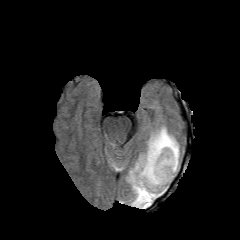
FLAIR MR image.
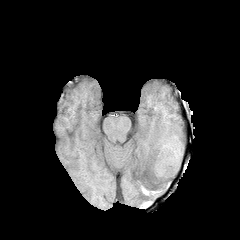
T1-weighted MR of the same slice.
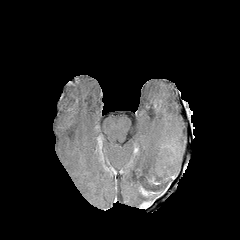
Post-contrast T1-weighted MR image.
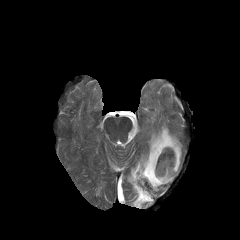
T2-weighted MR image.
240x240 px.
Edema = 127:126:180:208.
Non-enhancing tumor core = 140:188:154:207.